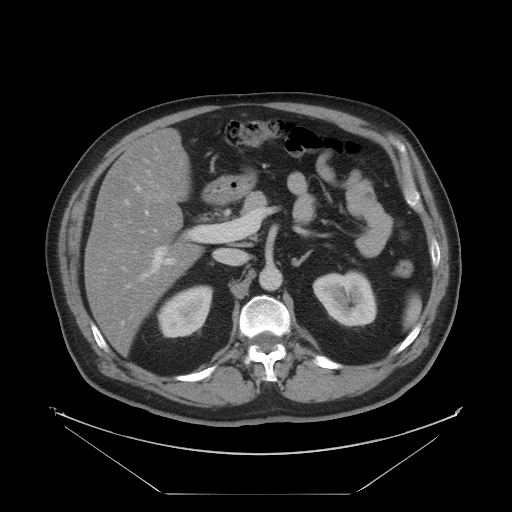

CT scan slice
Pancreas at rect(241, 191, 267, 214).